FLAIR MR.
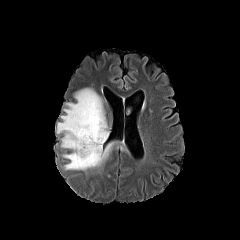
T1-weighted MR image.
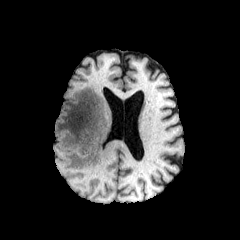
Post-contrast T1-weighted MRI.
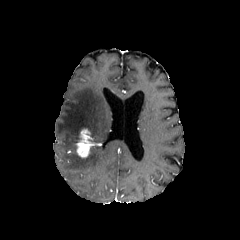
T2-weighted MRI.
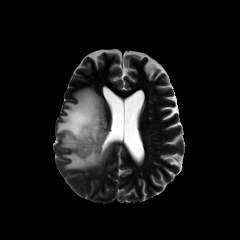
Image size 240x240.
Edema = (left=56, top=88, right=110, bottom=170).
Enhancing tumor = (left=75, top=128, right=95, bottom=158).